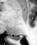 MR image

The posterior hippocampus is located at [11,36,22,39].